Brain; Slice index 58
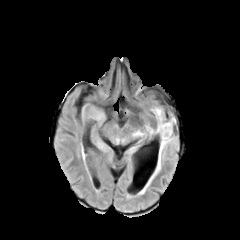
FLAIR MR image.
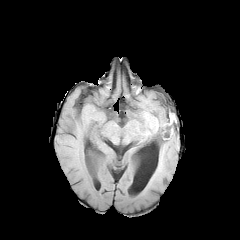
Same slice, T1-weighted MR image.
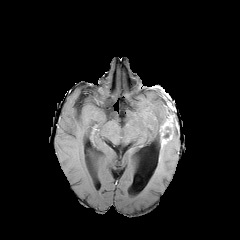
Post-contrast T1-weighted MR image.
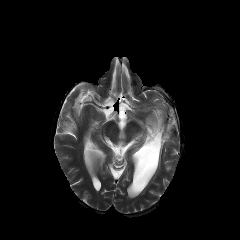
T2-weighted MRI.
edema:
  - (left=136, top=107, right=167, bottom=141)
  - (left=156, top=146, right=161, bottom=170)
non-enhancing_tumor_core:
  - (left=163, top=126, right=172, bottom=141)
enhancing_tumor:
  - (left=159, top=119, right=173, bottom=143)